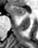

MRI

{
  "anterior_hippocampus": [
    "x1=10 y1=6 x2=27 y2=15"
  ]
}